FLAIR MR.
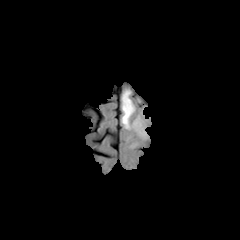
T1-weighted MR.
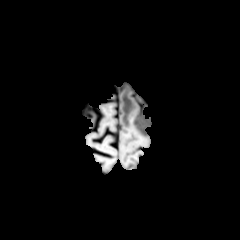
Post-contrast T1-weighted MR.
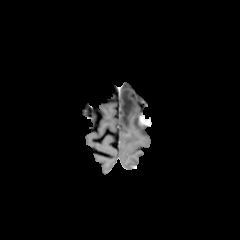
T2-weighted MR image.
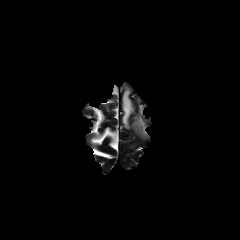
edema:
  - x1=133, y1=115, x2=142, y2=129
  - x1=122, y1=90, x2=135, y2=129
enhancing_tumor:
  - x1=138, y1=114, x2=150, y2=125